Slice 102/155 | 240x240 px
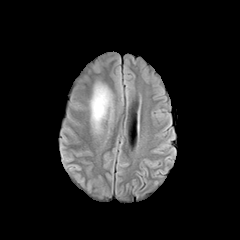
FLAIR MR image.
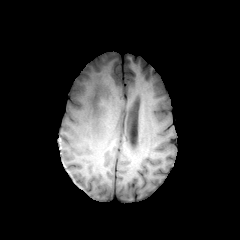
T1-weighted MR image.
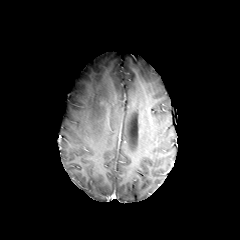
Same slice, post-contrast T1-weighted MR image.
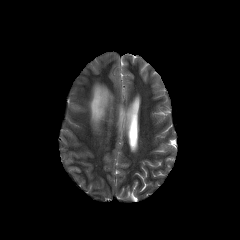
T2-weighted MR of the same slice.
edema:
  - bbox(90, 86, 109, 128)